CT slice
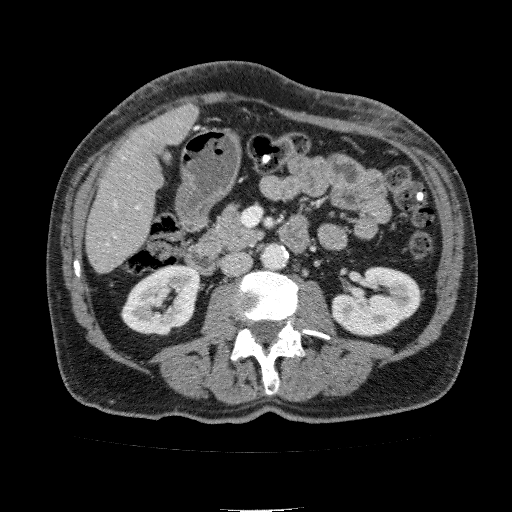
Kidney — x1=122 y1=266 x2=198 y2=333, x1=333 y1=268 x2=419 y2=334.
Liver — x1=88 y1=105 x2=198 y2=270.